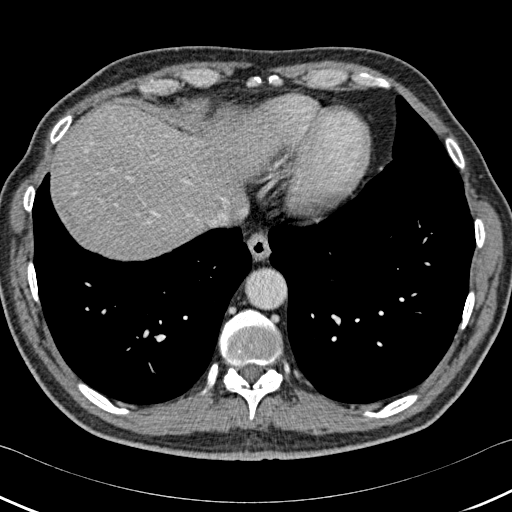 CT.
The liver is located at bbox=[51, 105, 276, 259]. 3 lung regions are bounded by bbox=[268, 94, 475, 403]; bbox=[32, 172, 258, 405]; bbox=[21, 165, 29, 174]. 13 bone regions are bounded by bbox=[475, 219, 484, 247]; bbox=[23, 186, 34, 211]; bbox=[208, 364, 217, 387]; bbox=[269, 75, 280, 83]; bbox=[78, 384, 128, 414]; bbox=[364, 395, 417, 417]; bbox=[461, 292, 474, 328]; bbox=[27, 263, 37, 300]; bbox=[220, 310, 280, 366]; bbox=[224, 368, 282, 419]; bbox=[446, 138, 464, 168]; bbox=[50, 115, 71, 143]; bbox=[248, 77, 260, 85].